FLAIR magnetic resonance.
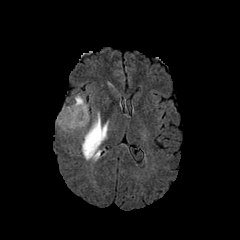
T1-weighted MR.
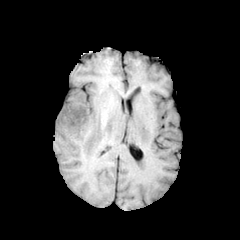
Post-contrast T1-weighted MRI.
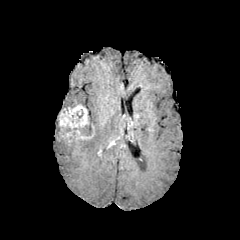
T2-weighted MR.
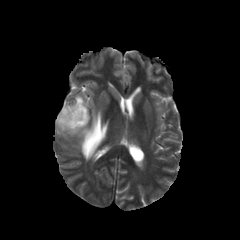
240x240
Segmented structures:
• edema: (left=56, top=117, right=75, bottom=135), (left=80, top=111, right=108, bottom=162), (left=62, top=93, right=88, bottom=111)
• enhancing tumor: (left=58, top=105, right=94, bottom=139)
• non-enhancing tumor core: (left=78, top=124, right=91, bottom=136)